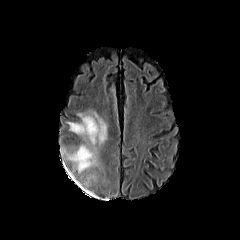
FLAIR magnetic resonance.
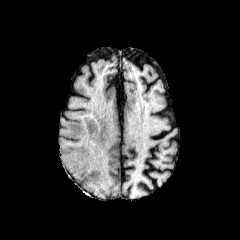
T1-weighted MR.
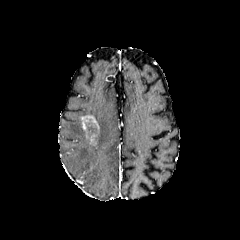
Post-contrast T1-weighted MR image.
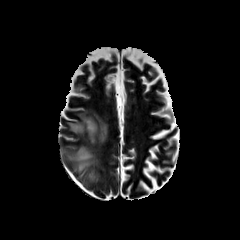
T2-weighted magnetic resonance.
Brain
Edema = (66, 109, 107, 173).
Enhancing tumor = (79, 114, 99, 146).